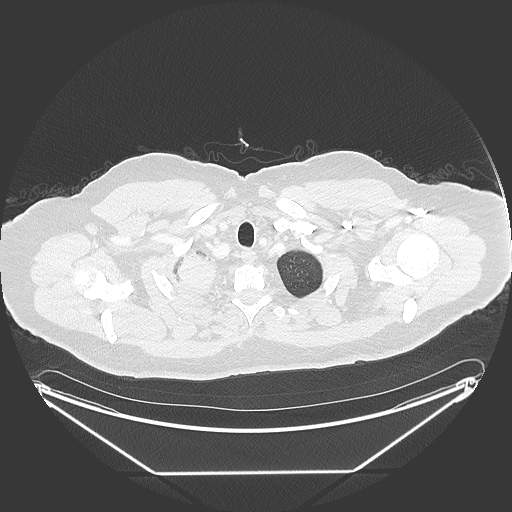 CT image
lung_tumor:
  - <bbox>173, 251, 215, 290</bbox>